CT image

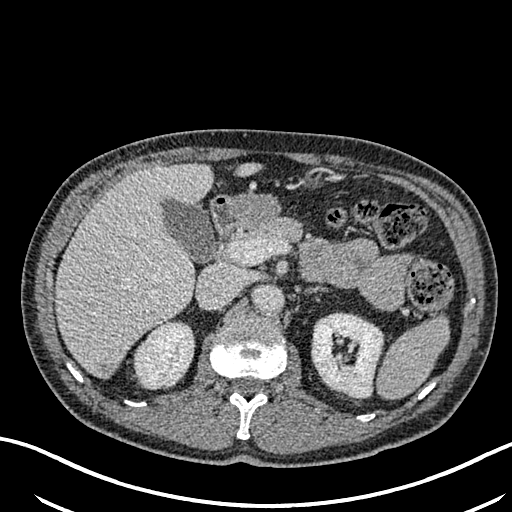 Segmented structures:
• kidney: [135, 323, 193, 385], [312, 314, 382, 394]
• liver: [56, 165, 212, 377], [235, 163, 259, 176]
• liver lesion: [98, 363, 116, 375]